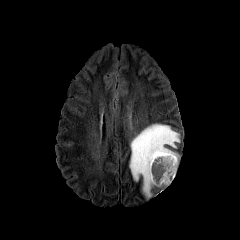
FLAIR MRI.
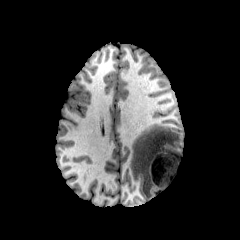
T1-weighted MRI.
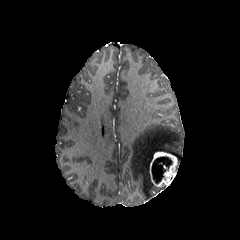
Post-contrast T1-weighted magnetic resonance.
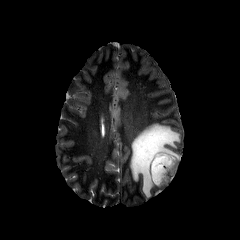
T2-weighted MR image of the same slice.
Brain
Findings:
* non-enhancing tumor core: (left=151, top=157, right=172, bottom=184), (left=153, top=185, right=165, bottom=192)
* enhancing tumor: (left=149, top=152, right=177, bottom=187)
* edema: (left=129, top=123, right=179, bottom=198)